Slice 96/144, Liver, Field of view 395x395 mm, CT slice 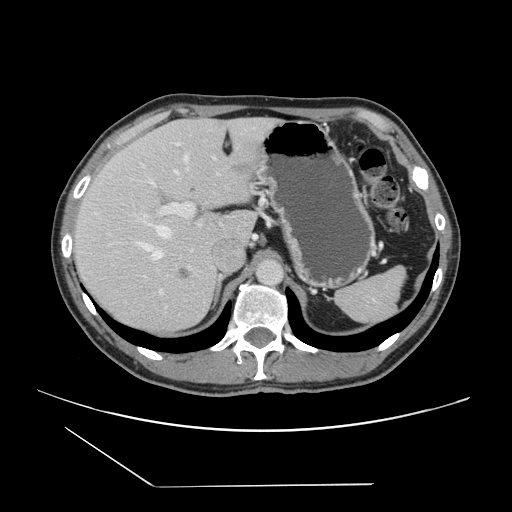 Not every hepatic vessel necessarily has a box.
The top 15 hepatic vessel regions (of 16) appear at <box>135,242,137,243</box>, <box>174,170,177,172</box>, <box>143,221,149,224</box>, <box>140,162,142,164</box>, <box>184,153,188,161</box>, <box>138,216,143,221</box>, <box>187,167,188,169</box>, <box>188,267,190,268</box>, <box>153,225,163,225</box>, <box>108,244,111,245</box>, <box>183,206,192,216</box>, <box>150,251,152,255</box>, <box>170,230,170,235</box>, <box>198,222,201,225</box>, <box>161,206,172,212</box>. The liver tumor is bounded by <box>178,270,194,281</box>.